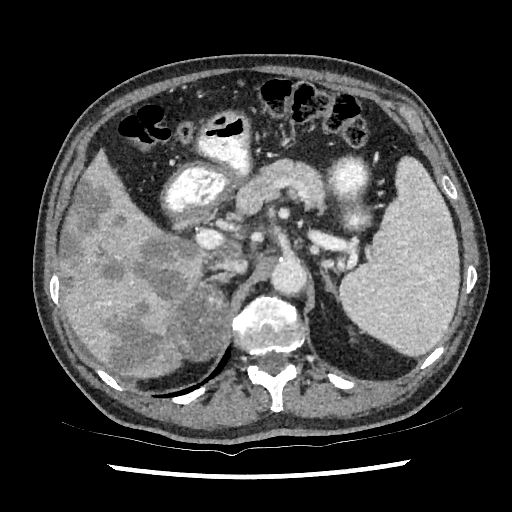 Abdomen. 512x512. CT. Liver at (168, 239, 241, 291), (61, 212, 68, 253), (61, 150, 183, 375).
Focal liver lesion at (107, 214, 126, 239), (103, 297, 176, 373), (61, 273, 75, 295), (96, 248, 125, 281), (61, 180, 110, 259), (133, 234, 199, 300).